Head. 240x240.
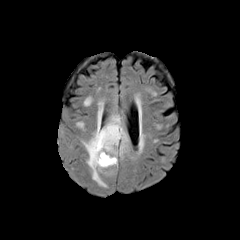
FLAIR magnetic resonance.
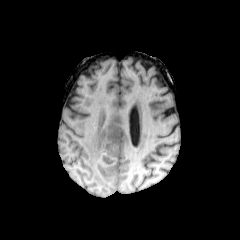
T1-weighted MR.
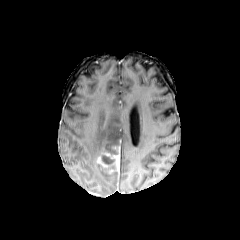
Post-contrast T1-weighted MRI of the same slice.
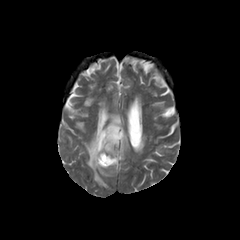
T2-weighted MR image.
The non-enhancing tumor core is at left=96, top=143, right=120, bottom=168. The enhancing tumor is at left=95, top=146, right=120, bottom=174. The edema appears at left=81, top=103, right=129, bottom=187.